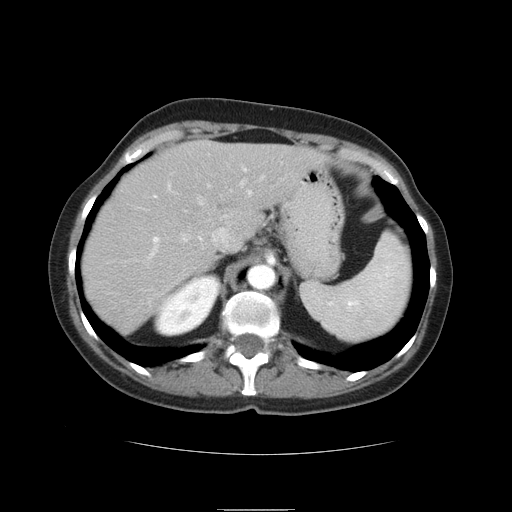 CT scan slice
Spleen: l=304, t=233, r=412, b=341.